CT scan slice 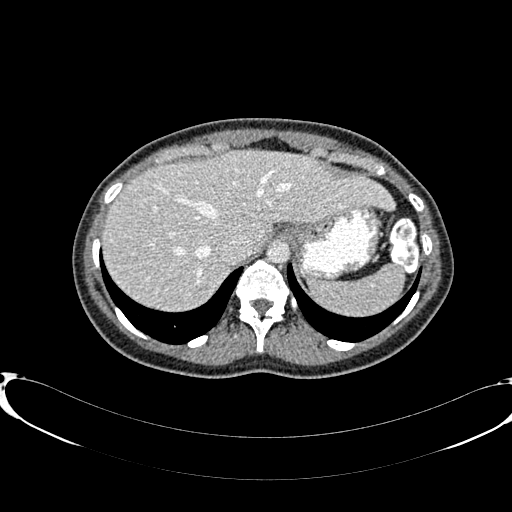 Annotated regions:
• liver: x1=103, y1=150, x2=393, y2=310